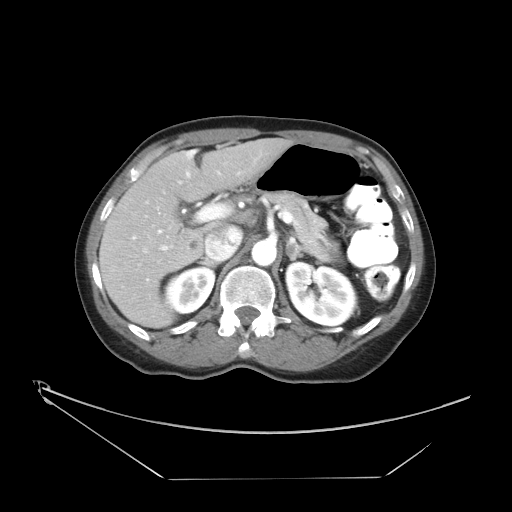 CT image, Abdomen, 512x512 px
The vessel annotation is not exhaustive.
13 hepatic vessel regions are bounded by <bbox>133, 236, 135, 238</bbox>, <bbox>205, 230, 242, 254</bbox>, <bbox>158, 230, 161, 232</bbox>, <bbox>143, 248, 146, 252</bbox>, <bbox>198, 204, 229, 220</bbox>, <bbox>186, 172, 189, 176</bbox>, <bbox>146, 201, 148, 203</bbox>, <bbox>161, 245, 172, 249</bbox>, <bbox>156, 207, 158, 208</bbox>, <bbox>179, 181, 180, 183</bbox>, <bbox>217, 171, 219, 174</bbox>, <bbox>146, 279, 148, 280</bbox>, <bbox>237, 172, 239, 174</bbox>.